Magnetic resonance; Slice 37 of 44 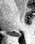

posterior hippocampus: box(11, 33, 21, 36)